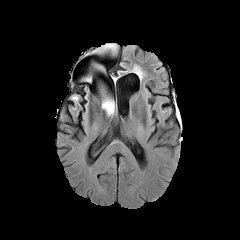
FLAIR MR image.
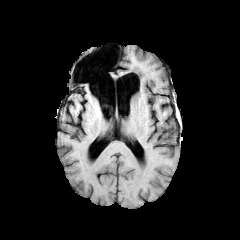
T1-weighted MRI.
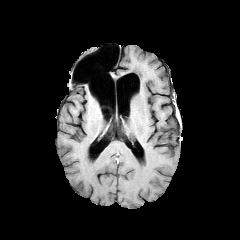
Post-contrast T1-weighted MR.
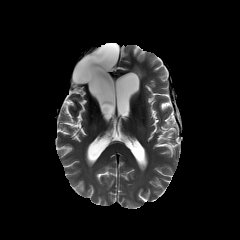
T2-weighted MR.
240x240 px
{"edema": ["(102,97,115,117)", "(98,44,117,55)"], "non-enhancing_tumor_core": ["(102,90,111,109)"]}